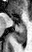

MR image. Medial temporal lobe.

The posterior hippocampus lies within <bbox>13, 23, 26, 43</bbox>. The anterior hippocampus appears at <bbox>11, 15, 14, 18</bbox>.